Slice 25 of 537; Computed tomography

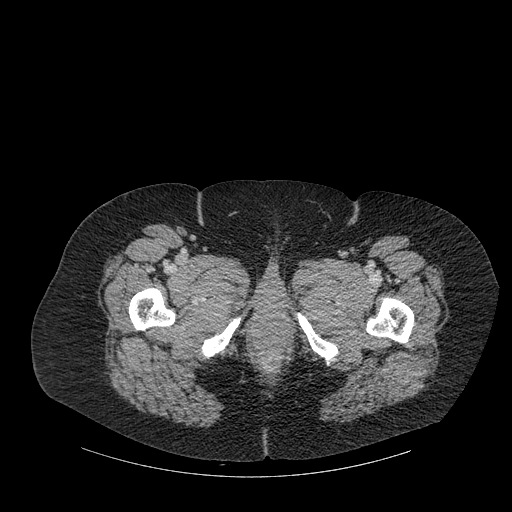 4 bone regions are located at (297,313,337,363), (129,288,174,330), (366,298,413,342), (202,318,240,356).